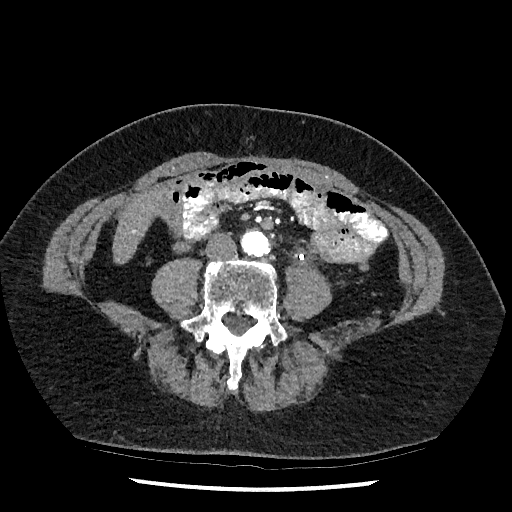 512x512 px. CT image. Abdomen.
<segmentation>
  <liver>113, 188, 165, 262</liver>
</segmentation>